MRI, Image size 35x49, Field of view 35x49 mm 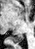
The posterior hippocampus lies within (x1=11, y1=35, x2=23, y2=42).